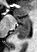
Magnetic resonance | Medial temporal lobe | 37x52
Anterior hippocampus = box=[22, 17, 29, 21]; box=[17, 18, 21, 21].
Posterior hippocampus = box=[16, 22, 31, 39].